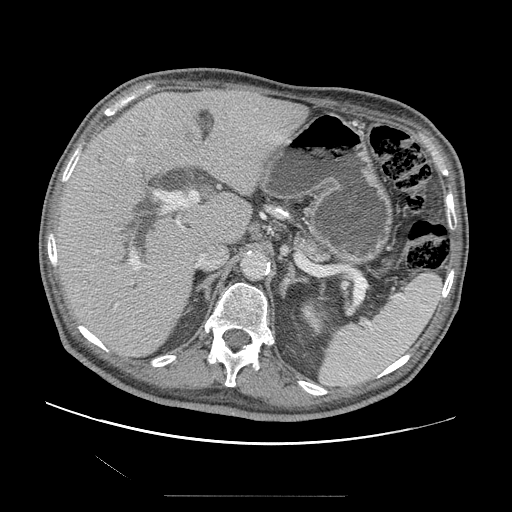

CT. Abdomen.
<segmentation>
  <pancreas>277:202:331:263</pancreas>
</segmentation>